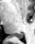 Hippocampus | Image size 35x44 | Magnetic resonance
The posterior hippocampus appears at x1=15, y1=33, x2=23, y2=38.